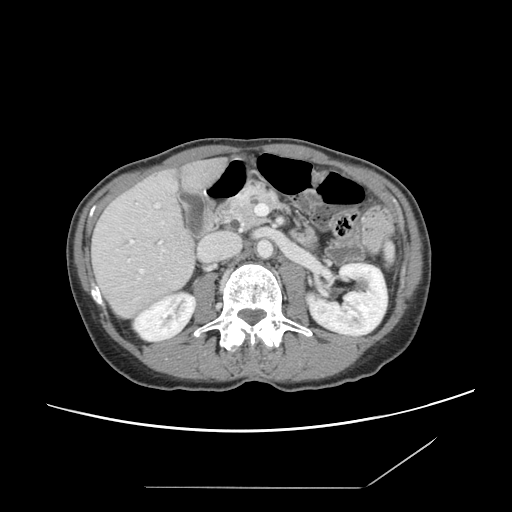
CT scan slice | 512x512
• pancreas: left=216, top=182, right=284, bottom=233